FLAIR MRI.
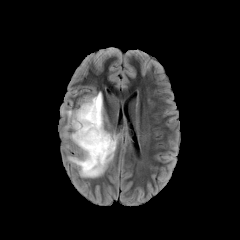
T1-weighted magnetic resonance.
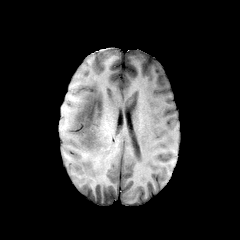
Post-contrast T1-weighted magnetic resonance.
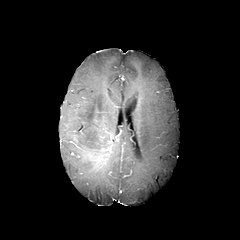
T2-weighted MR.
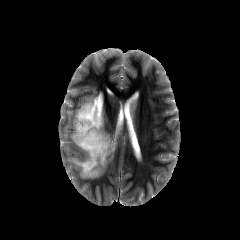
Head
Non-enhancing tumor core — [101,140,114,155].
Edema — [67,92,118,177].